FLAIR MR.
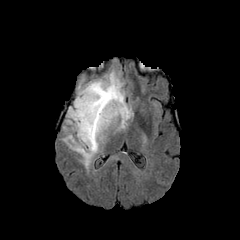
T1-weighted MR.
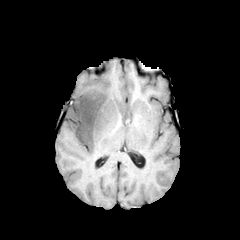
Post-contrast T1-weighted MR.
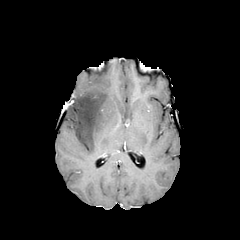
T2-weighted magnetic resonance.
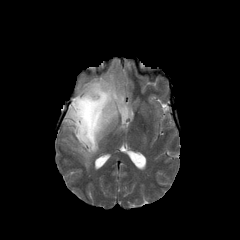
{
  "edema": [
    "box(63, 71, 133, 168)"
  ],
  "non-enhancing_tumor_core": [
    "box(67, 92, 105, 145)"
  ]
}